FLAIR MR.
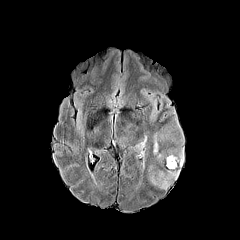
T1-weighted MR image.
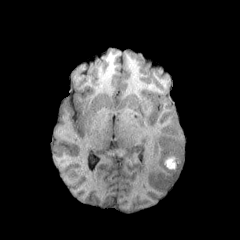
Post-contrast T1-weighted MR image.
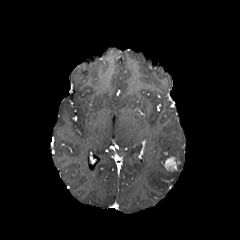
T2-weighted MR.
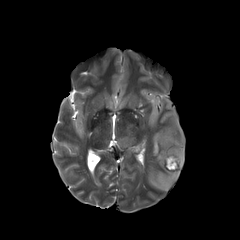
Brain.
Findings:
• enhancing tumor: (left=165, top=157, right=178, bottom=170)
• edema: (left=153, top=134, right=158, bottom=154)